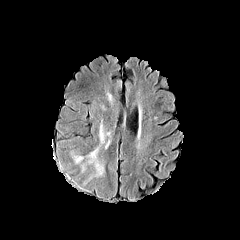
FLAIR MRI.
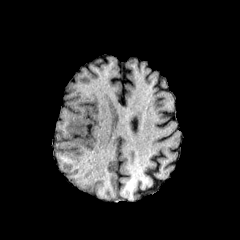
T1-weighted MRI.
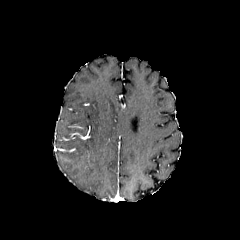
Post-contrast T1-weighted MR image of the same slice.
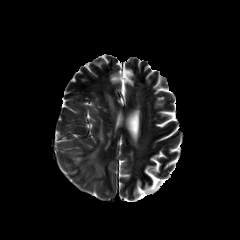
T2-weighted MR of the same slice.
240x240 px; Brain
Annotated regions:
• edema: region(88, 152, 103, 176); region(98, 121, 104, 144)